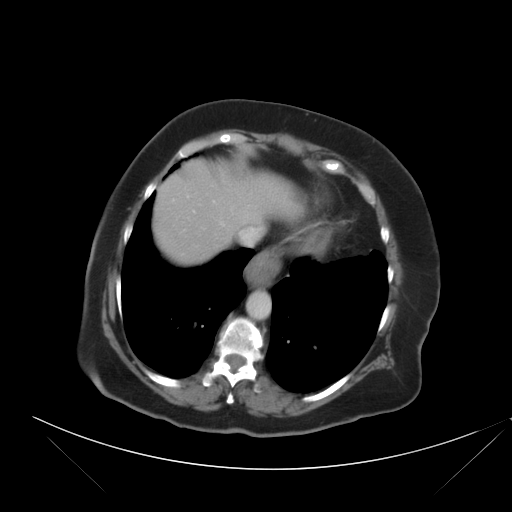 Image size 512x512, CT slice

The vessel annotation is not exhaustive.
Hepatic vessel — <box>252,239,254,243</box>, <box>220,221,223,225</box>.